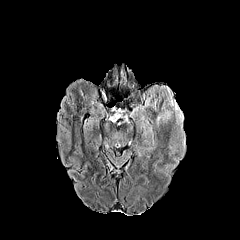
FLAIR magnetic resonance.
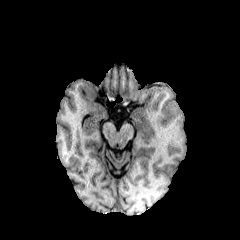
T1-weighted MRI.
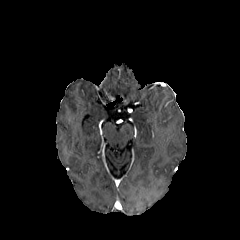
Post-contrast T1-weighted magnetic resonance.
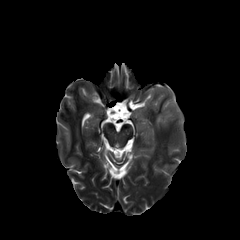
T2-weighted MR image.
Brain. Image size 240x240.
edema:
  - (168, 101, 182, 130)
  - (156, 111, 173, 127)